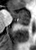

MRI slice. The anterior hippocampus appears at box(10, 9, 29, 21). The posterior hippocampus is at box(17, 22, 29, 25).